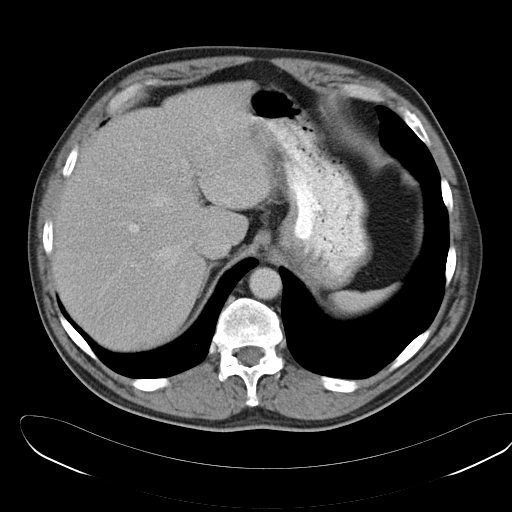 Abdomen; Image size 512x512; CT scan slice

- spleen: <bbox>334, 288, 395, 311</bbox>